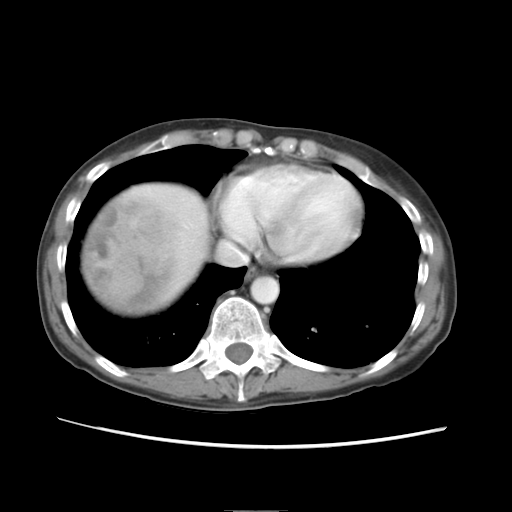
Image size 512x512 | CT scan slice
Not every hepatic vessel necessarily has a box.
The liver tumor is located at (84,195,178,314).